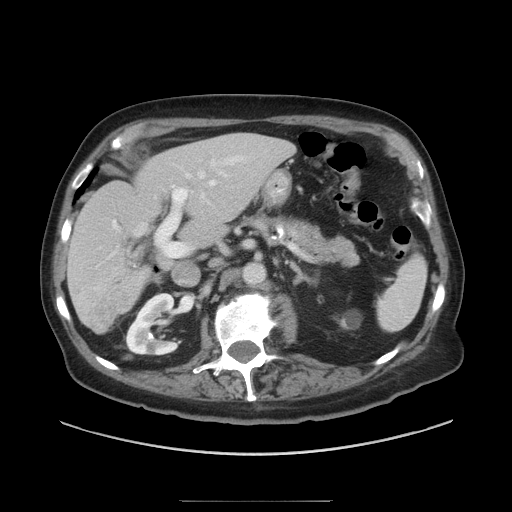 Liver | Computed tomography
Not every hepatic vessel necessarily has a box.
hepatic_vessel:
  - x1=135 y1=222 x2=144 y2=233
  - x1=198 y1=171 x2=205 y2=178
  - x1=110 y1=219 x2=121 y2=231
  - x1=224 y1=156 x2=242 y2=164
  - x1=156 y1=186 x2=192 y2=257
  - x1=210 y1=180 x2=216 y2=185
  - x1=210 y1=160 x2=215 y2=166
liver_tumor:
  - x1=92 y1=288 x2=128 y2=327